240x240; Image width 240 mm
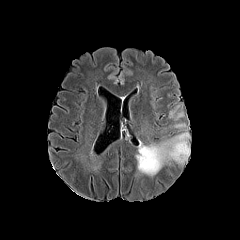
FLAIR MR image.
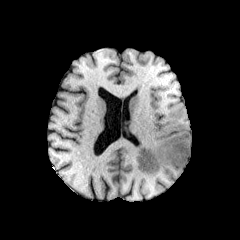
T1-weighted magnetic resonance.
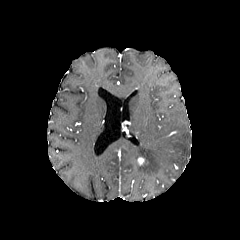
Post-contrast T1-weighted MR image of the same slice.
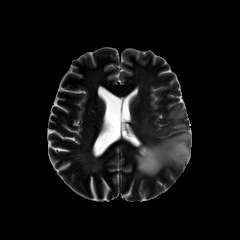
T2-weighted magnetic resonance of the same slice.
Segmented structures:
* edema: x1=136, y1=133, x2=190, y2=175